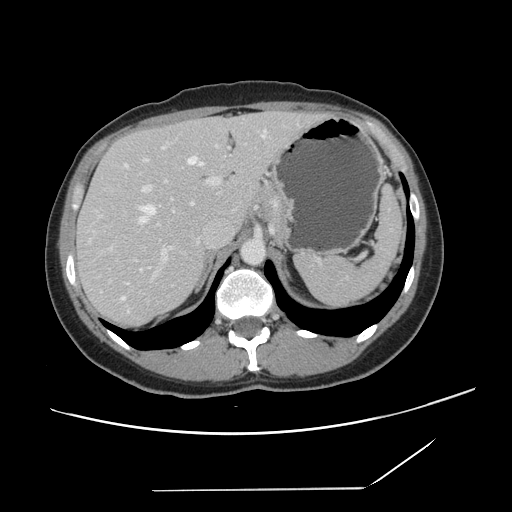 Liver | CT slice

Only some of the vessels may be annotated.
The top 15 hepatic vessel regions (of 17) are bounded by 162:146:164:149, 144:159:147:161, 139:205:155:222, 142:185:150:192, 164:180:166:181, 109:247:111:250, 261:130:266:136, 188:157:202:165, 162:246:171:261, 88:239:90:242, 120:297:125:300, 127:310:129:312, 191:202:193:204, 124:164:127:166, 207:177:220:184.